Field of view 200x200 mm; Image size 320x320
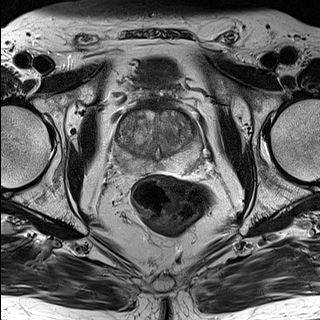
T2-weighted MRI.
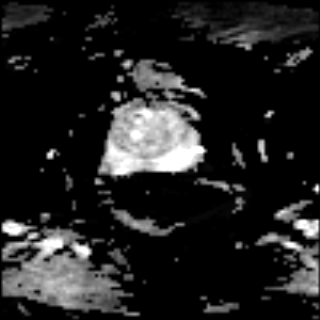
ADC MR image.
Prostate transition zone: box=[117, 110, 199, 157].
Prostate peripheral zone: box=[116, 132, 201, 173].